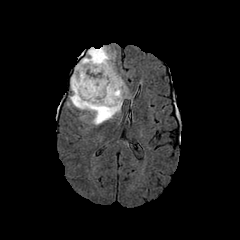
FLAIR MR.
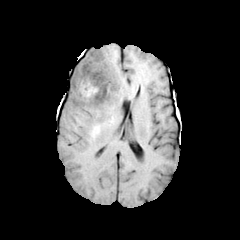
T1-weighted MR.
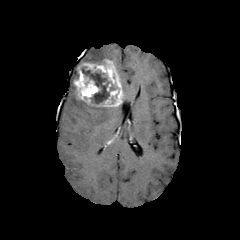
Post-contrast T1-weighted magnetic resonance.
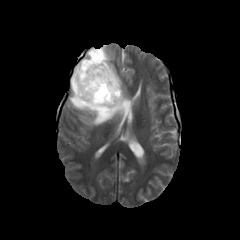
T2-weighted MR image.
240x240.
non-enhancing_tumor_core:
  - <bbox>82, 68, 108, 103</bbox>
edema:
  - <bbox>84, 46, 113, 62</bbox>
  - <bbox>67, 75, 122, 125</bbox>
enhancing_tumor:
  - <bbox>72, 59, 122, 106</bbox>